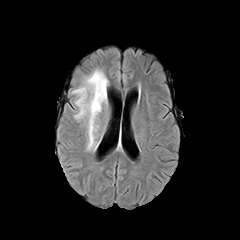
FLAIR magnetic resonance.
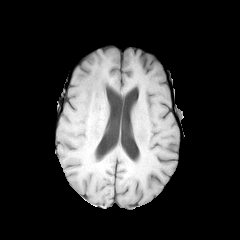
T1-weighted magnetic resonance.
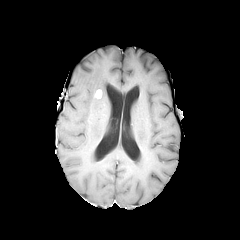
Post-contrast T1-weighted MR image.
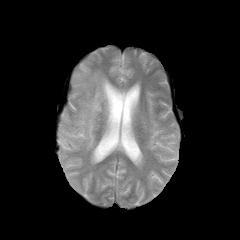
T2-weighted MR image.
240x240 px.
Enhancing tumor — [94, 89, 102, 98].
Edema — [72, 69, 109, 152].